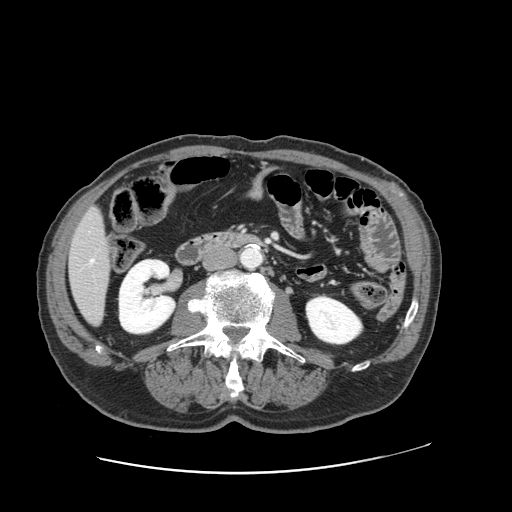 CT slice | Image size 512x512
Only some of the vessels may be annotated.
The hepatic vessel is located at (x1=90, y1=259, x2=93, y2=263).